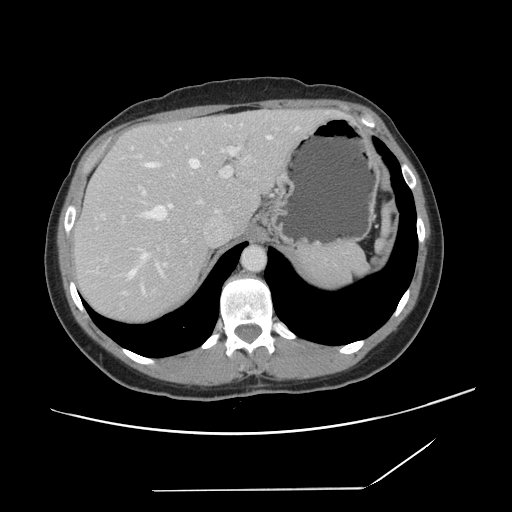
Computed tomography
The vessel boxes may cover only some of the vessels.
[15/20] hepatic vessel: x1=295 y1=127 x2=298 y2=129, x1=189 y1=159 x2=198 y2=167, x1=127 y1=268 x2=135 y2=277, x1=144 y1=163 x2=159 y2=167, x1=141 y1=253 x2=147 y2=260, x1=220 y1=167 x2=231 y2=177, x1=221 y1=146 x2=239 y2=153, x1=267 y1=135 x2=270 y2=138, x1=142 y1=286 x2=144 y2=292, x1=156 y1=263 x2=165 y2=274, x1=139 y1=186 x2=145 y2=194, x1=102 y1=213 x2=105 y2=218, x1=167 y1=204 x2=171 y2=207, x1=144 y1=205 x2=166 y2=219, x1=138 y1=155 x2=141 y2=157